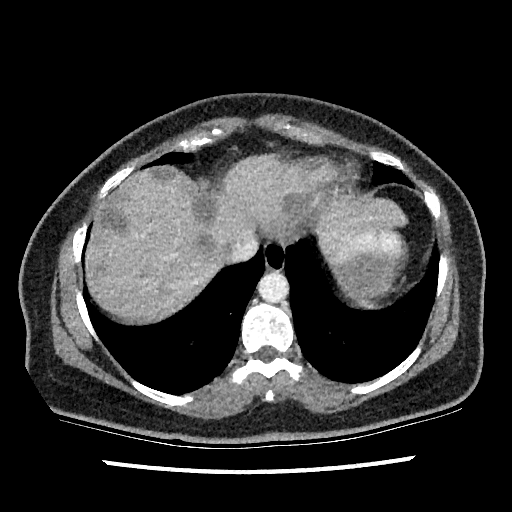 CT
Liver lesion at x1=197 y1=234 x2=230 y2=258, x1=108 y1=192 x2=130 y2=202, x1=97 y1=266 x2=105 y2=272, x1=191 y1=184 x2=217 y2=221, x1=152 y1=167 x2=174 y2=179, x1=283 y1=192 x2=306 y2=217, x1=99 y1=205 x2=129 y2=235.
Liver at x1=86 y1=156 x2=306 y2=319, x1=314 y1=199 x2=406 y2=243.